Slice 53 of 86 | CT image 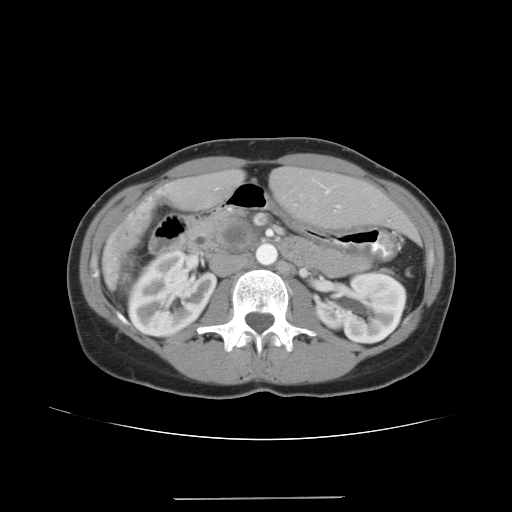

Findings:
- pancreatic tumor: (x1=222, y1=222, x2=252, y2=250)
- pancreas: (x1=202, y1=207, x2=255, y2=252), (x1=278, y1=233, x2=372, y2=278)